Image width 400 mm. Computed tomography. Slice 373/761.

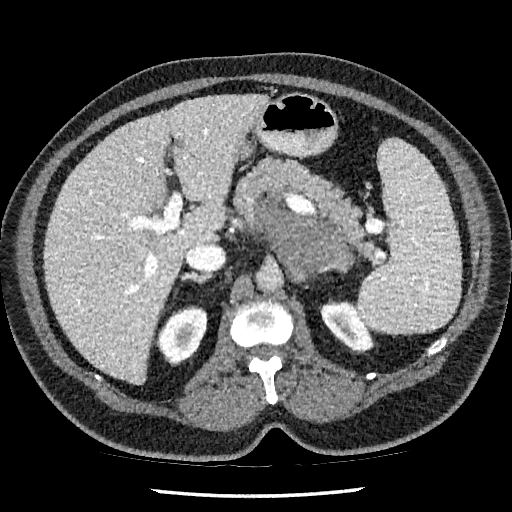

Hepatic lesion: <bbox>175, 139, 183, 148</bbox>.
Kidney: <bbox>159, 308, 206, 362</bbox>, <bbox>322, 303, 371, 349</bbox>.
Liver: <bbox>45, 95, 267, 383</bbox>.